Liver | CT scan slice | Image width 404 mm | Slice index 67 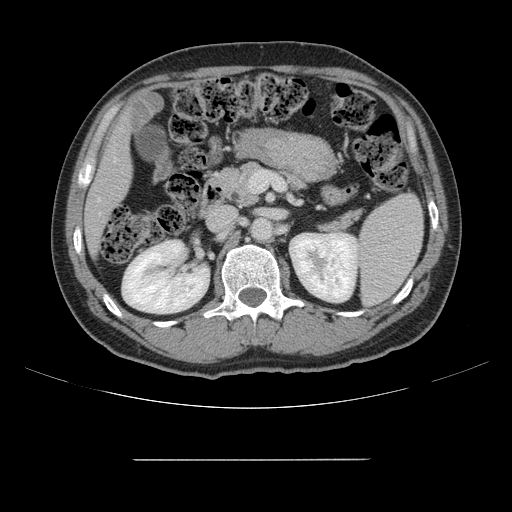
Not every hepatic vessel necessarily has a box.
hepatic vessel: [x1=114, y1=158, x2=115, y2=162], [x1=98, y1=198, x2=99, y2=200]